512x512. CT. Slice 262 of 537.

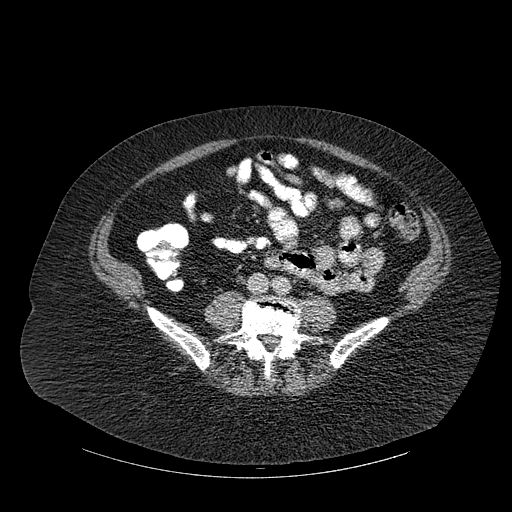 3 bone regions appear at x1=147, y1=307, x2=209, y2=369; x1=222, y1=297, x2=310, y2=377; x1=330, y1=317, x2=387, y2=367.